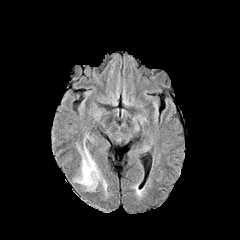
FLAIR MR.
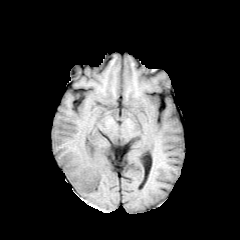
T1-weighted MR image.
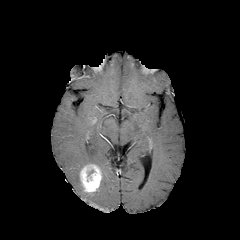
Post-contrast T1-weighted MR of the same slice.
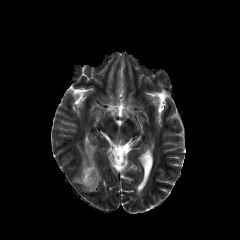
T2-weighted MR of the same slice.
Image size 240x240 | Brain
Segmented structures:
* enhancing tumor: left=80, top=163, right=101, bottom=192
* edema: left=78, top=146, right=96, bottom=168